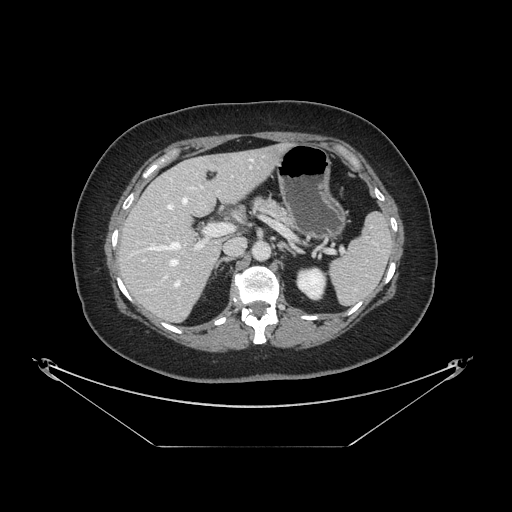
512x512 px | CT slice
Pancreas — box=[252, 198, 290, 224].